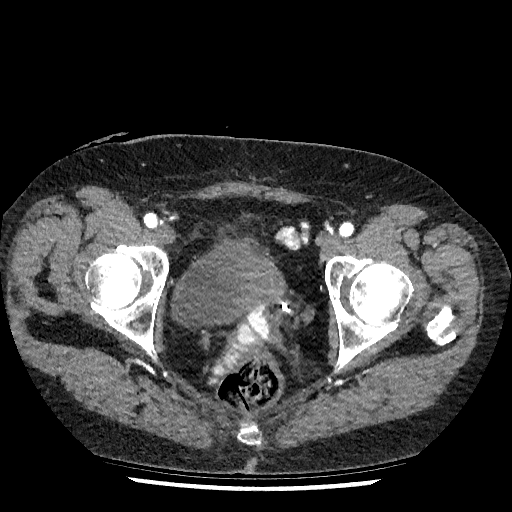 CT scan slice

The urinary bladder is located at rect(170, 228, 275, 328).